Slice 395/845, CT scan slice
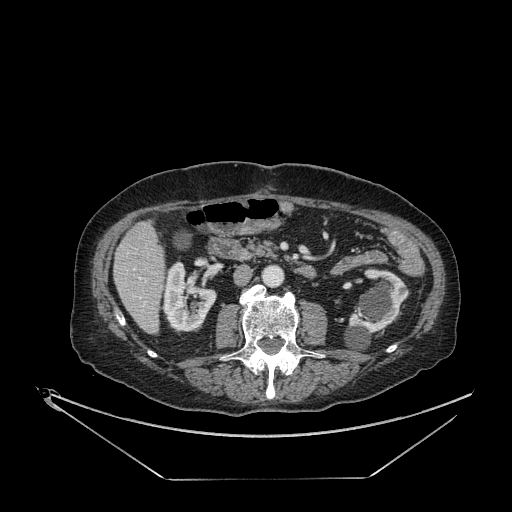

2 kidney regions appear at (left=349, top=269, right=407, bottom=332), (left=163, top=262, right=215, bottom=330). The liver appears at (left=113, top=222, right=164, bottom=333).